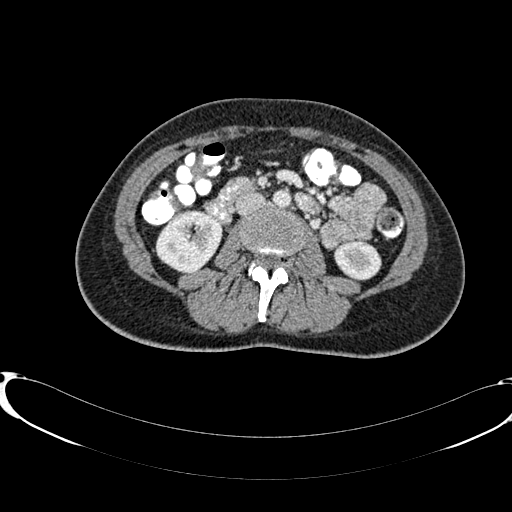 Abdomen; CT slice
2 kidney regions are located at x1=157 y1=212 x2=220 y2=271, x1=336 y1=243 x2=379 y2=278.